Head, Field of view 240 mm wide, 1.00 mm slice spacing
FLAIR MR.
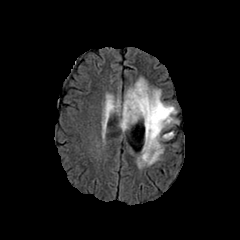
T1-weighted MR.
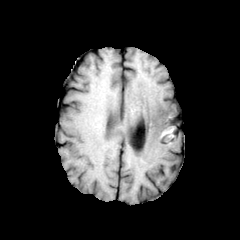
Post-contrast T1-weighted magnetic resonance.
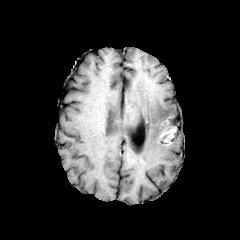
T2-weighted MRI.
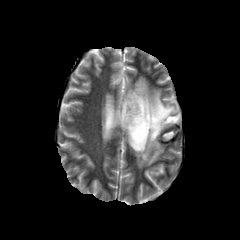
Non-enhancing tumor core: bounding box l=125, t=102, r=135, b=119; l=142, t=104, r=175, b=133.
Edema: bounding box l=103, t=78, r=178, b=167.